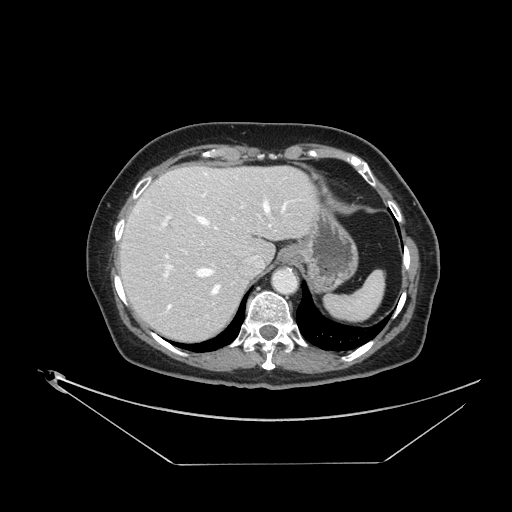
CT | 512x512
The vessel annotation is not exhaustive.
hepatic_vessel:
  - box=[135, 207, 138, 212]
  - box=[194, 214, 210, 226]
  - box=[201, 195, 204, 197]
  - box=[264, 200, 268, 210]
  - box=[211, 284, 220, 294]
  - box=[167, 304, 171, 310]
  - box=[284, 202, 286, 207]
  - box=[165, 254, 168, 258]
  - box=[213, 226, 216, 229]
  - box=[162, 215, 170, 226]
  - box=[164, 263, 172, 277]
  - box=[232, 217, 234, 219]
  - box=[246, 255, 262, 267]
  - box=[196, 267, 214, 276]